Field of view 400 mm wide, 0.70 mm slice spacing; CT image
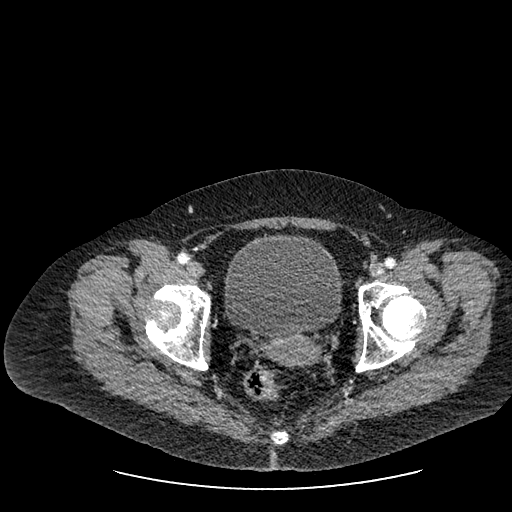

The urinary bladder is bounded by [225,233,341,337].